Slice 46/104 | CT image
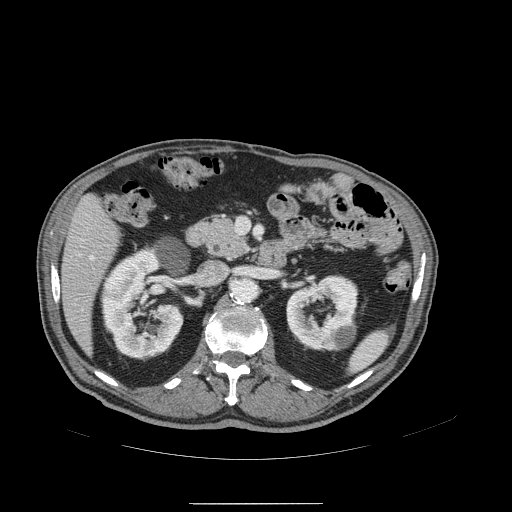
Pancreas = (201,216,251,263).